512x512, CT slice

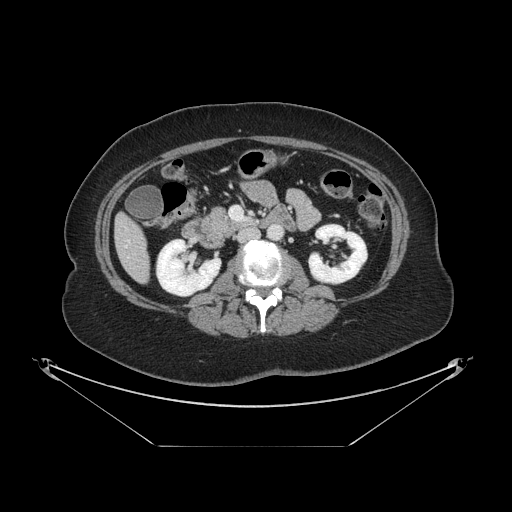

<segmentation>
  <pancreas>210,207,243,236</pancreas>
</segmentation>